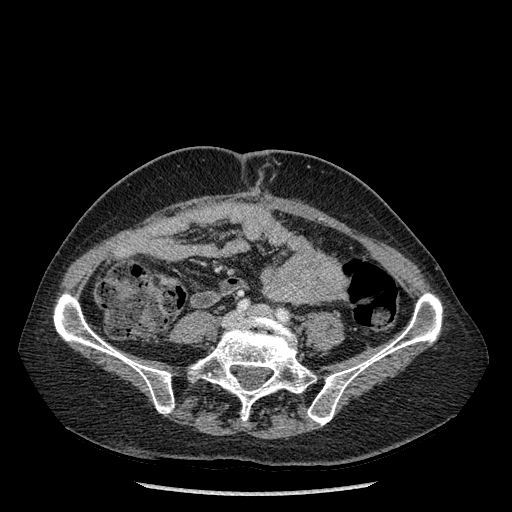

Computed tomography

Segmented structures:
• bone: l=54, t=293, r=174, b=413; l=189, t=315, r=316, b=420; l=307, t=292, r=442, b=425